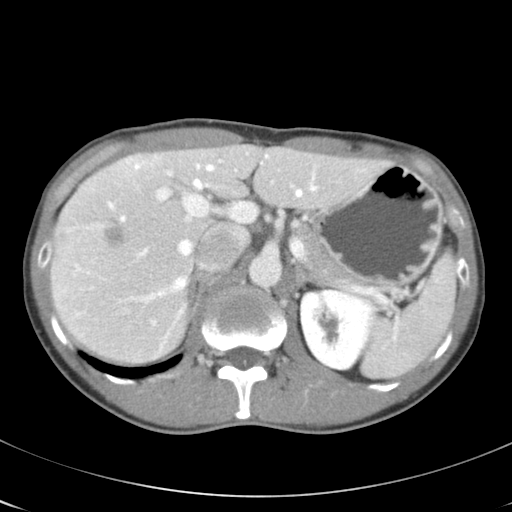

Abdomen | Computed tomography
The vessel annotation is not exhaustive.
{
  "partial": true,
  "hepatic_vessel": {
    "n_total": 19,
    "boxes": [
      "195, 181, 208, 187",
      "207, 165, 212, 170",
      "139, 292, 164, 301",
      "184, 195, 207, 219",
      "296, 189, 301, 195",
      "179, 241, 190, 253",
      "310, 173, 316, 189",
      "265, 154, 268, 157",
      "158, 188, 169, 199",
      "136, 164, 139, 168",
      "168, 171, 172, 174",
      "139, 249, 147, 254",
      "178, 311, 182, 317",
      "232, 202, 249, 221",
      "174, 278, 186, 289"
    ]
  },
  "liver_tumor": [
    "54, 210, 129, 258"
  ]
}